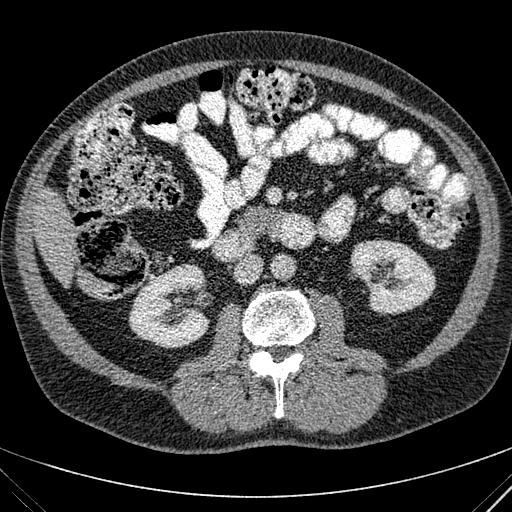 CT scan slice. Liver. 2 kidney regions appear at (351, 240, 434, 313), (129, 264, 208, 347). The liver is at (35, 187, 75, 284).